FLAIR MR image.
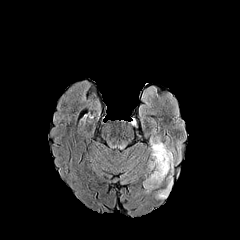
T1-weighted MRI.
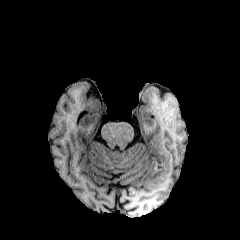
Post-contrast T1-weighted MR image.
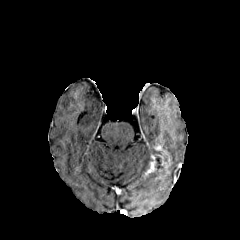
T2-weighted MR image.
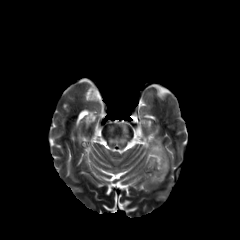
Image size 240x240
• enhancing tumor: 145,144,172,175
• edema: 149,134,162,155; 142,171,165,183